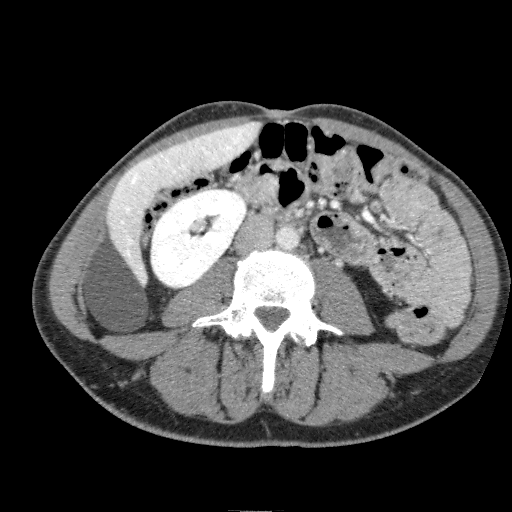 Abdomen, CT
The liver is at 108:122:261:285. The kidney is located at 151:190:245:286.